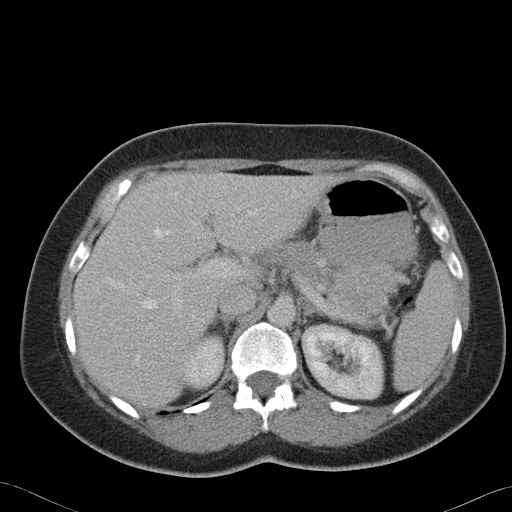
512x512 px; CT scan slice
- pancreatic tumor: (327,267,410,318)
- pancreas: (265,244,342,306), (349,261,391,268), (332,303,387,322)